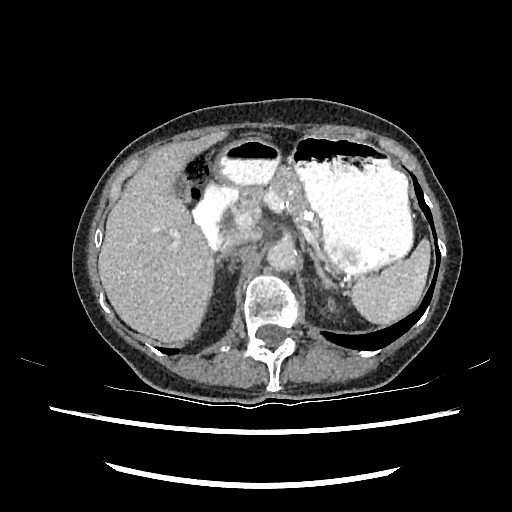 CT scan slice
Liver: bounding box [x1=99, y1=132, x2=224, y2=340].